FLAIR MRI.
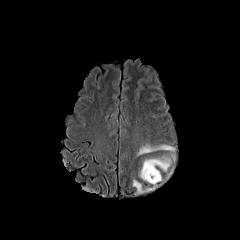
T1-weighted magnetic resonance.
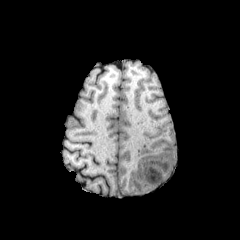
Post-contrast T1-weighted MR.
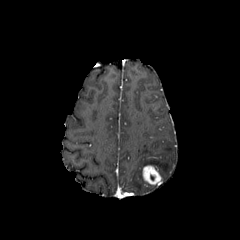
T2-weighted MR image.
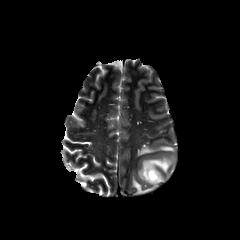
Head
<segmentation>
  <edema>bbox=[138, 146, 174, 154]; bbox=[133, 180, 142, 192]; bbox=[142, 156, 171, 170]</edema>
  <enhancing_tumor>bbox=[141, 164, 160, 184]</enhancing_tumor>
</segmentation>